CT image, 512x512 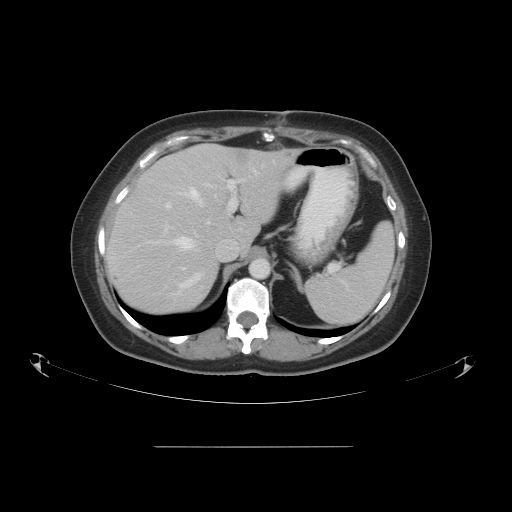

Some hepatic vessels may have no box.
The liver tumor is located at bbox(119, 213, 128, 230). 14 hepatic vessel regions appear at bbox(262, 164, 263, 166); bbox(178, 187, 202, 205); bbox(142, 224, 194, 249); bbox(194, 233, 198, 236); bbox(207, 220, 210, 223); bbox(226, 179, 244, 210); bbox(250, 168, 258, 174); bbox(166, 203, 170, 208); bbox(110, 251, 114, 253); bbox(181, 267, 185, 268); bbox(217, 240, 237, 254); bbox(250, 175, 251, 176); bbox(180, 273, 200, 287); bbox(136, 245, 139, 247).